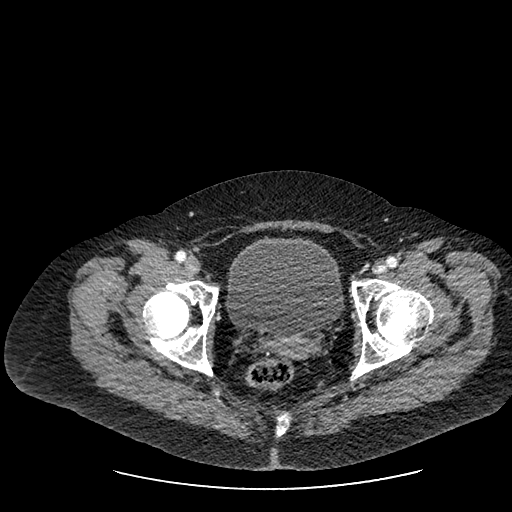

CT, Lower abdomen, Image size 512x512
<segmentation>
  <urinary_bladder>region(225, 238, 342, 337)</urinary_bladder>
</segmentation>